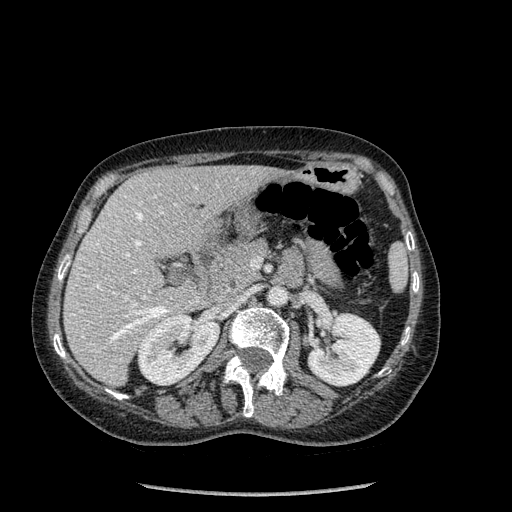

CT scan slice.
2 kidney regions appear at region(138, 314, 219, 384); region(308, 308, 379, 385). 8 bone regions are bounded by region(411, 271, 419, 292); region(105, 388, 128, 399); region(405, 232, 414, 250); region(53, 334, 65, 358); region(224, 355, 253, 417); region(401, 327, 410, 345); region(229, 306, 289, 395); region(58, 257, 70, 281). The liver appears at region(64, 165, 281, 387).